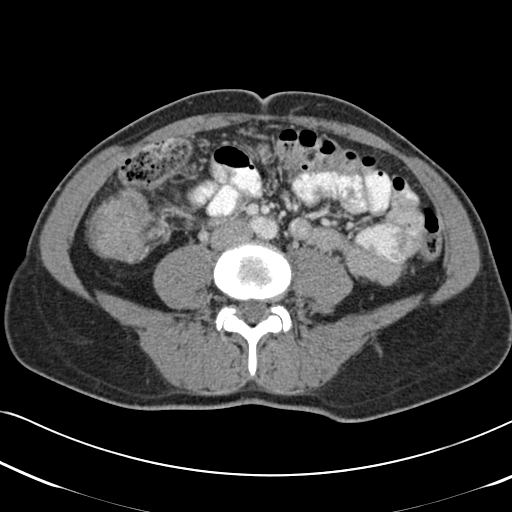 CT image | 512x512
colon_tumor:
  - bbox(87, 190, 152, 261)